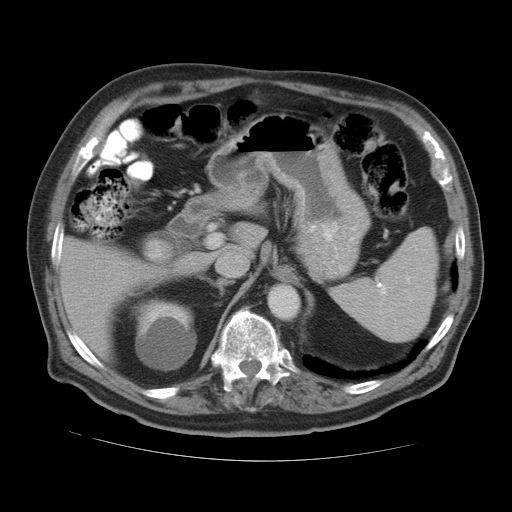

Image size 512x512, CT scan slice, Abdomen
spleen: [332,229,437,342]